240x240
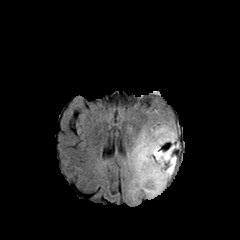
FLAIR magnetic resonance.
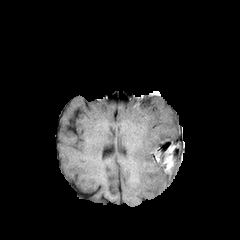
T1-weighted magnetic resonance.
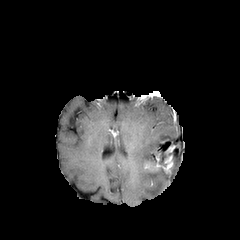
Post-contrast T1-weighted MRI of the same slice.
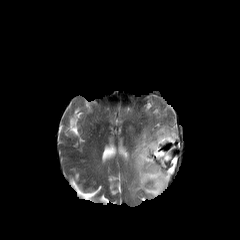
T2-weighted MRI of the same slice.
The enhancing tumor is at (162, 153, 173, 172). The edema lies within (126, 121, 179, 200).